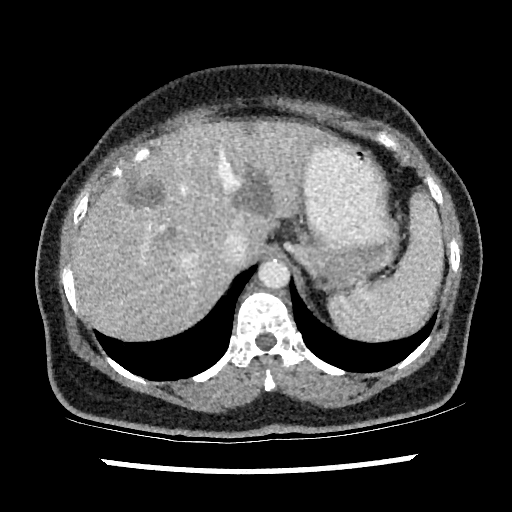

Computed tomography. 512x512 px. Segmented structures:
• liver lesion: 125, 180, 165, 205; 233, 171, 273, 218; 241, 123, 256, 131
• liver: 71, 121, 334, 338